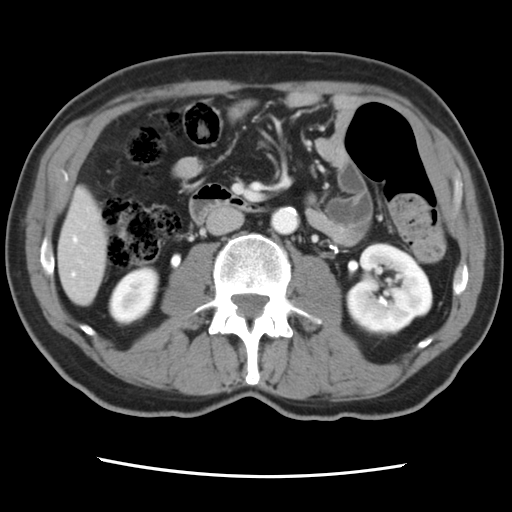
CT image
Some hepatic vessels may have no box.
<segmentation>
  <hepatic_vessel>rect(72, 272, 75, 275); rect(73, 237, 76, 241)</hepatic_vessel>
</segmentation>